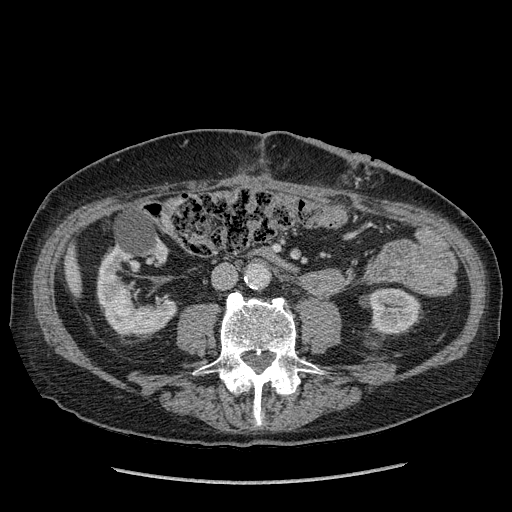
CT

liver: {"x1": 64, "y1": 243, "x2": 80, "y2": 297} | kidney: {"x1": 98, "y1": 246, "x2": 175, "y2": 333}, {"x1": 369, "y1": 288, "x2": 419, "y2": 333}, {"x1": 154, "y1": 241, "x2": 167, "y2": 262}